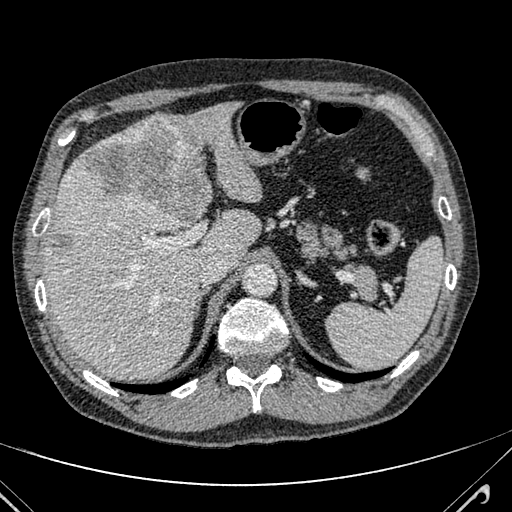
CT.

2 liver regions are bounded by x1=92 y1=103 x2=260 y2=200, x1=47 y1=151 x2=258 y2=378. 2 liver lesion regions are located at x1=83 y1=122 x2=212 y2=223, x1=50 y1=236 x2=71 y2=253.